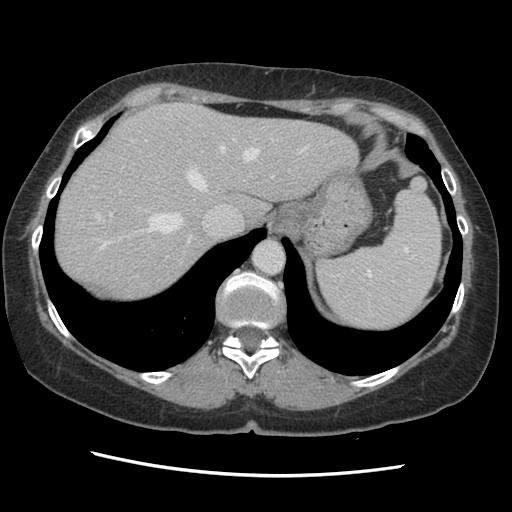
512x512 px; CT slice; Liver
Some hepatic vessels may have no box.
Hepatic vessel — (x1=96, y1=214, x2=100, y2=219), (x1=100, y1=241, x2=108, y2=248), (x1=187, y1=168, x2=205, y2=190), (x1=148, y1=212, x2=182, y2=232), (x1=244, y1=148, x2=258, y2=160), (x1=188, y1=234, x2=191, y2=243), (x1=272, y1=139, x2=273, y2=141), (x1=220, y1=144, x2=224, y2=152), (x1=233, y1=138, x2=235, y2=140), (x1=95, y1=239, x2=98, y2=239), (x1=130, y1=138, x2=132, y2=140), (x1=300, y1=147, x2=306, y2=151), (x1=109, y1=212, x2=111, y2=214).